MR image; Medial temporal lobe

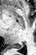
posterior_hippocampus:
  - [12, 43, 23, 48]